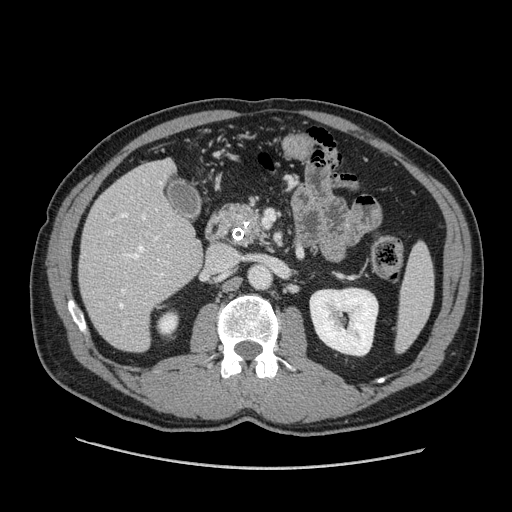
CT, 512x512 px
Annotated regions:
• pancreas: x1=228, y1=202, x2=267, y2=247